512x512 px. CT slice.
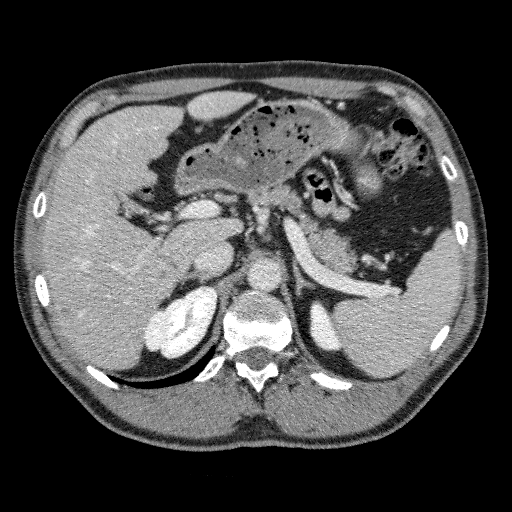

{
  "kidney": [
    "144,287,216,357",
    "311,305,341,348"
  ],
  "liver_lesion": [
    "157,269,167,280",
    "60,306,71,316",
    "156,253,177,268"
  ],
  "liver": [
    "39,90,251,369"
  ]
}